34x52 | Image width 34 mm | Medial temporal lobe | Slice 7/38 | MR image

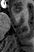
Anterior hippocampus = box=[13, 5, 23, 14].